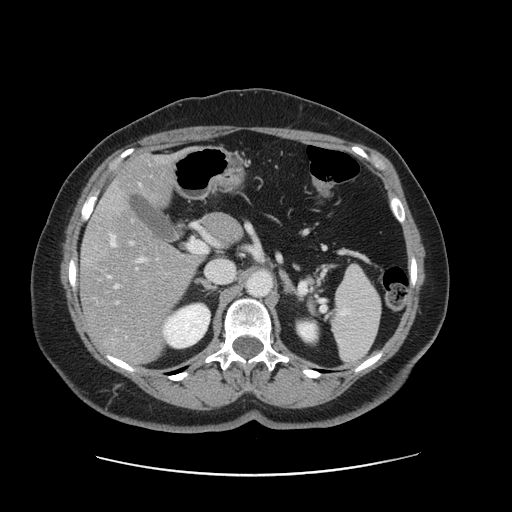

CT; Abdomen

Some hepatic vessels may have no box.
Hepatic vessel — [116,301,118,303], [108,275,110,278], [138,257,145,261], [111,234,115,245], [131,242,133,244], [115,284,118,287].